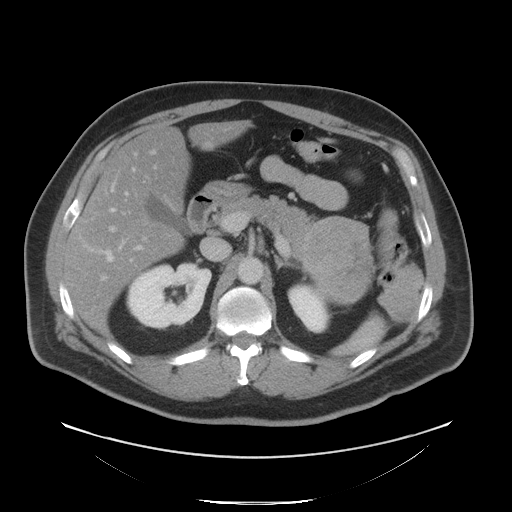 Computed tomography. 512x512 px.

The pancreas lies within 223, 196, 325, 277. The pancreatic tumor lies within 304, 217, 371, 302.